CT image | Liver | Field of view 482x482 mm

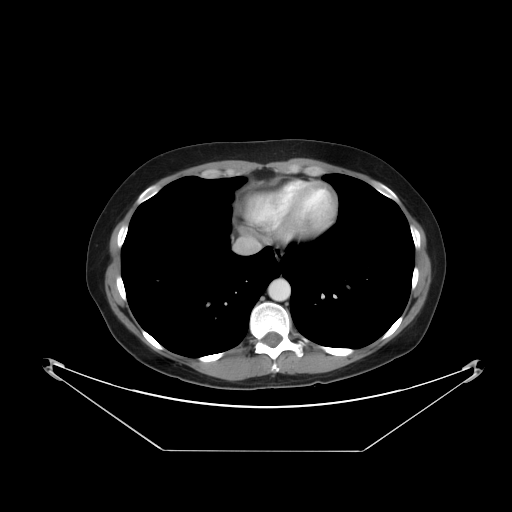

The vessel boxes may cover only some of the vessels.
Findings:
• hepatic vessel: {"x1": 237, "y1": 237, "x2": 246, "y2": 250}